Abdomen, CT
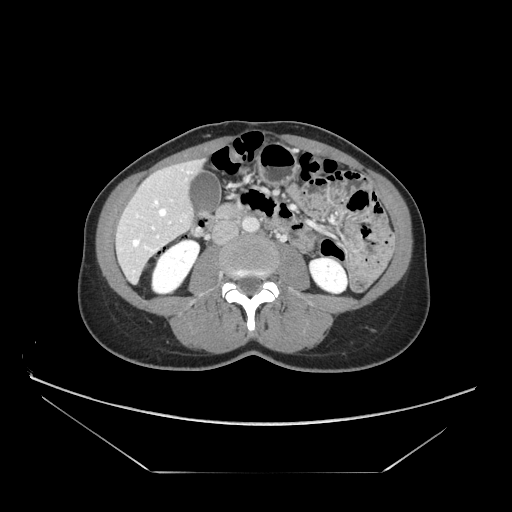
The pancreas is located at x1=217, y1=203, x2=242, y2=218.